CT slice. Image size 512x512. Abdomen.
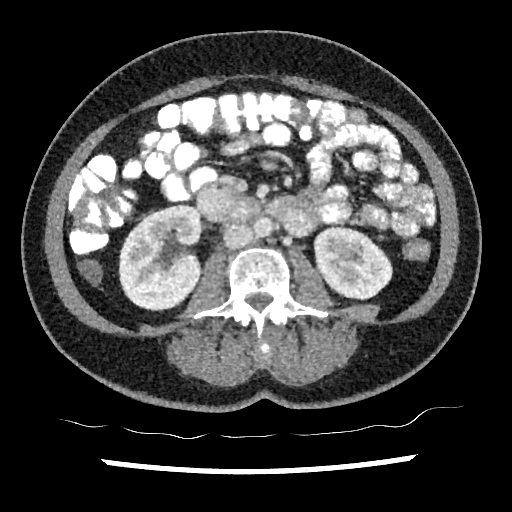 {"kidney": ["120:206:200:309", "315:228:391:298"]}